Slice index 278, Image size 512x512, CT scan slice 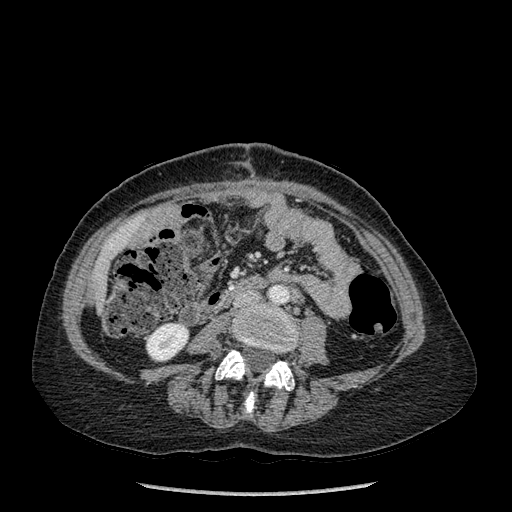 liver:
  - [93,231,128,306]
  - [121,219,138,236]
bone:
  - [232,303,298,352]
  - [263,361,294,390]
  - [215,350,246,379]
  - [244,391,254,414]
kidney:
  - [147,324,188,360]